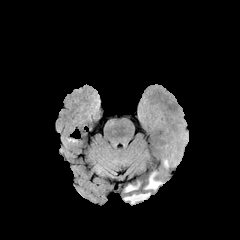
FLAIR MR image.
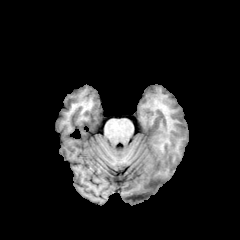
T1-weighted magnetic resonance of the same slice.
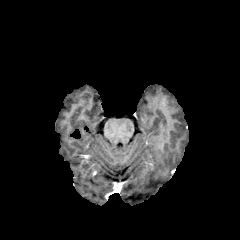
Post-contrast T1-weighted MRI.
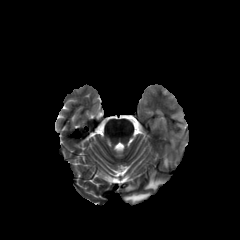
T2-weighted MRI.
240x240
- edema: 145:172:163:190, 125:182:139:191, 124:191:150:203